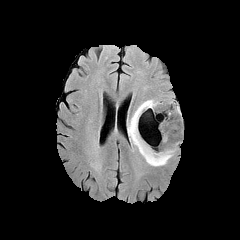
FLAIR MRI.
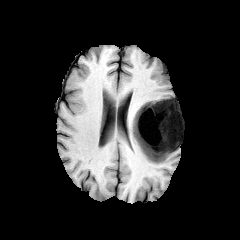
T1-weighted MR image.
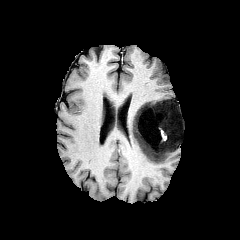
Same slice, post-contrast T1-weighted MR image.
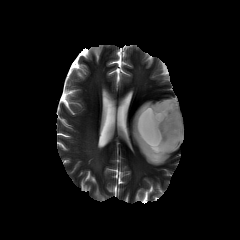
T2-weighted MR.
Brain. 240x240 px.
The non-enhancing tumor core lies within x1=142 y1=102 x2=180 y2=158. The edema is located at x1=127 y1=97 x2=181 y2=165.